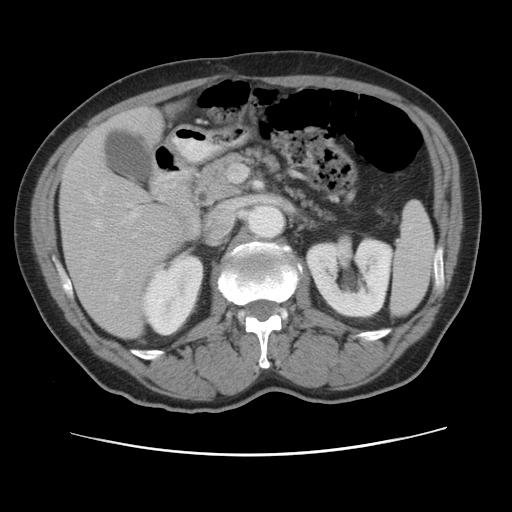 CT slice. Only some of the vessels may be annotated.
Annotated regions:
• hepatic vessel: <bbox>114, 295, 117, 299</bbox>, <bbox>150, 238, 151, 239</bbox>, <bbox>123, 208, 137, 223</bbox>, <bbox>166, 242, 167, 244</bbox>